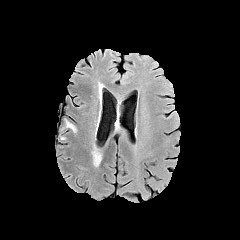
FLAIR MR.
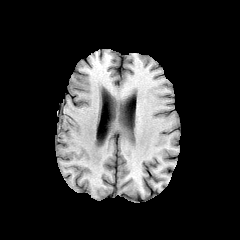
T1-weighted MRI.
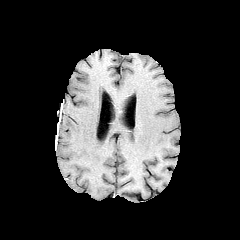
Same slice, post-contrast T1-weighted MR image.
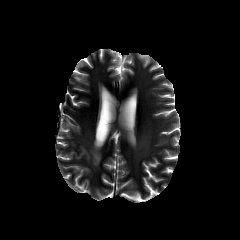
Same slice, T2-weighted MR image.
{
  "edema": [
    "box(90, 143, 101, 166)"
  ]
}